CT image, Slice 237 of 466 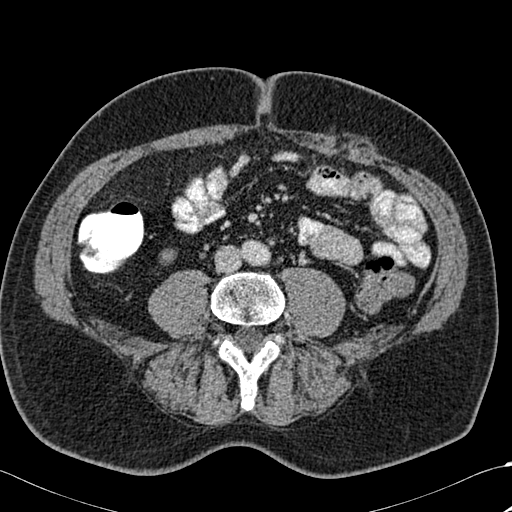

* bone: box(210, 272, 284, 326); box(215, 336, 282, 409)